Field of view 240x240 mm. Head. Slice 70/155. Image size 240x240.
FLAIR MR image.
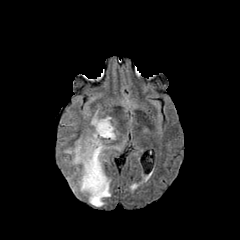
T1-weighted MR image.
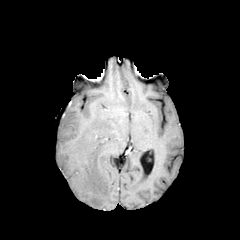
Post-contrast T1-weighted MRI.
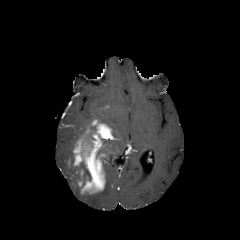
T2-weighted MR.
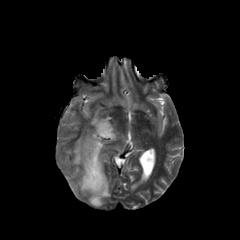
enhancing_tumor:
  - x1=73, y1=119, x2=117, y2=193
non-enhancing_tumor_core:
  - x1=75, y1=161, x2=91, y2=188
edema:
  - x1=83, y1=173, x2=111, y2=206
  - x1=104, y1=140, x2=126, y2=150
  - x1=91, y1=109, x2=117, y2=137
  - x1=63, y1=145, x2=74, y2=166
  - x1=66, y1=172, x2=80, y2=196